CT image | Abdomen | Slice index 173 | Image width 330 mm 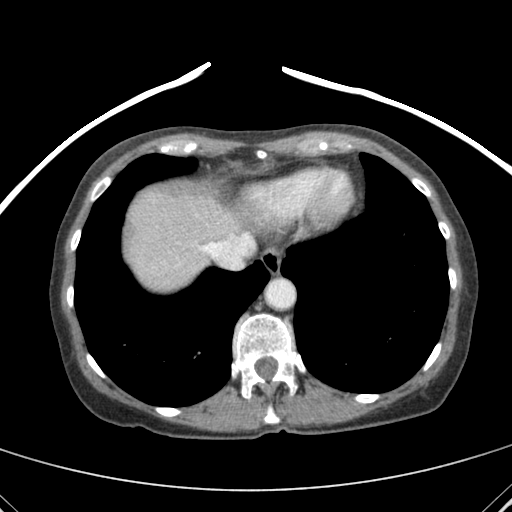
2 liver regions are located at 250 195 258 204, 127 190 248 288.